Slice index 438; CT image; Abdomen
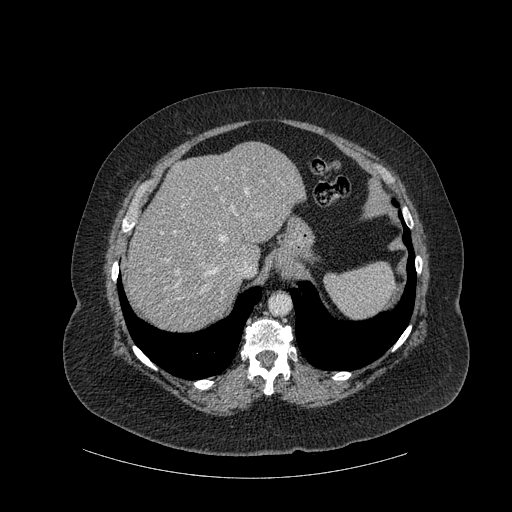
bone: box=[403, 207, 412, 224]; box=[392, 326, 411, 350]; box=[194, 380, 213, 389]; box=[133, 346, 156, 369]; box=[415, 256, 422, 273]; box=[241, 319, 295, 394]; box=[332, 372, 350, 380]; box=[112, 262, 118, 280] | lung: box=[117, 280, 261, 379]; box=[290, 211, 415, 370] | liver: box=[128, 142, 304, 332]